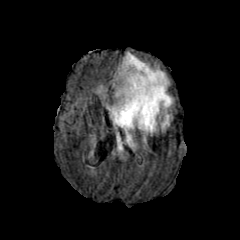
FLAIR magnetic resonance.
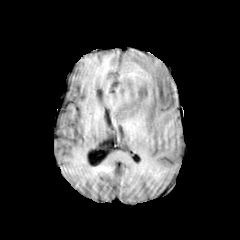
T1-weighted MR.
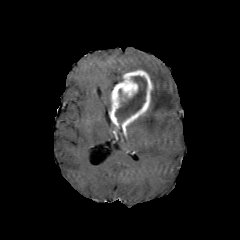
Post-contrast T1-weighted magnetic resonance of the same slice.
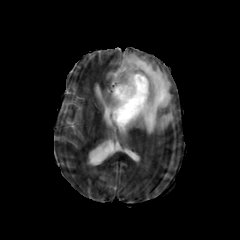
T2-weighted MR.
Image size 240x240. Brain.
Findings:
- non-enhancing tumor core: box(115, 76, 147, 124)
- edema: box(117, 136, 123, 151); box(112, 51, 173, 134)
- enhancing tumor: box(109, 69, 152, 126)